Field of view 500x500 mm, Image size 512x512, CT 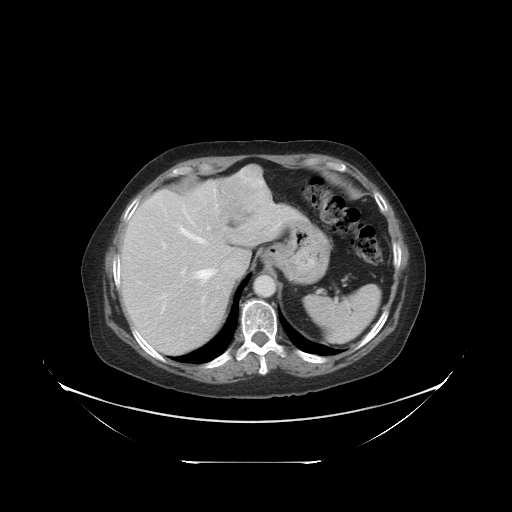
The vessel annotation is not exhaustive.
10 hepatic vessel regions are bounded by bbox(202, 296, 204, 302); bbox(181, 269, 184, 273); bbox(213, 189, 215, 192); bbox(193, 269, 216, 282); bbox(179, 226, 204, 243); bbox(207, 227, 209, 228); bbox(183, 205, 192, 222); bbox(160, 293, 166, 297); bbox(163, 243, 165, 247); bbox(161, 303, 165, 312). The liver tumor lies within bbox(216, 165, 271, 229).